FLAIR magnetic resonance.
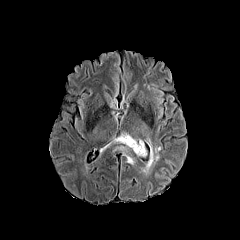
T1-weighted MRI.
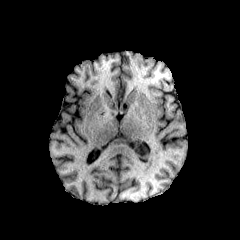
Post-contrast T1-weighted MRI.
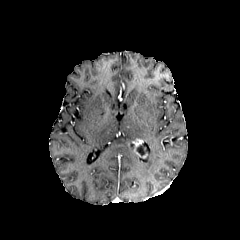
T2-weighted MR.
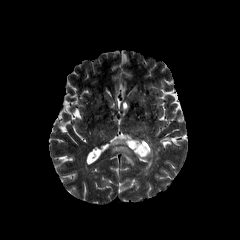
240x240 px; Brain
non-enhancing tumor core: <bbox>136, 143, 148, 156</bbox> | edema: <bbox>107, 139, 134, 164</bbox>, <bbox>140, 138, 161, 174</bbox> | enhancing tumor: <bbox>132, 139, 147, 159</bbox>